CT scan slice. Liver. 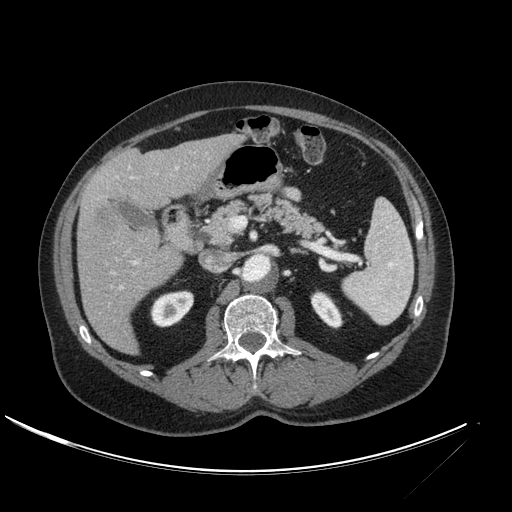

Liver = {"x1": 77, "y1": 133, "x2": 245, "y2": 354}.
Kidney = {"x1": 312, "y1": 293, "x2": 340, "y2": 326}, {"x1": 152, "y1": 292, "x2": 192, "y2": 325}.
Hepatic lesion = {"x1": 92, "y1": 204, "x2": 121, "y2": 241}.